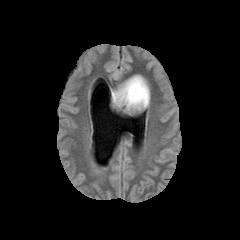
FLAIR MR image.
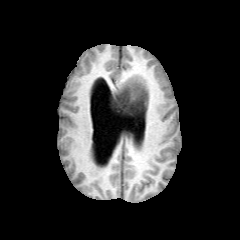
T1-weighted MRI of the same slice.
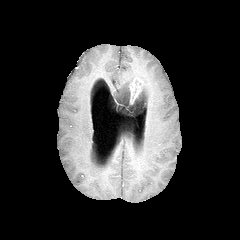
Same slice, post-contrast T1-weighted MRI.
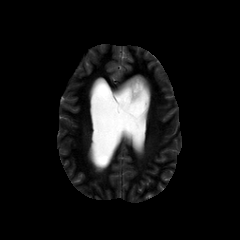
T2-weighted MR.
Head
Enhancing tumor — {"x1": 127, "y1": 77, "x2": 145, "y2": 104}.
Edema — {"x1": 110, "y1": 74, "x2": 152, "y2": 108}.
Non-enhancing tumor core — {"x1": 110, "y1": 88, "x2": 147, "y2": 117}.